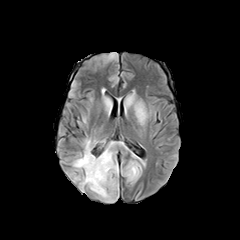
FLAIR MR image.
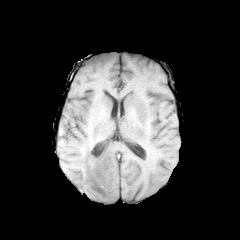
T1-weighted MRI.
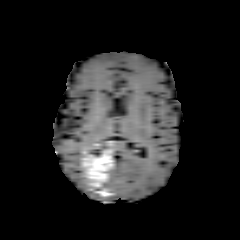
Same slice, post-contrast T1-weighted magnetic resonance.
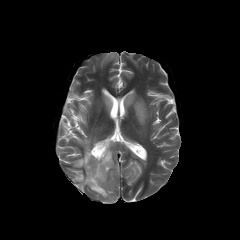
T2-weighted MRI of the same slice.
The enhancing tumor lies within bbox(82, 148, 111, 196). 3 edema regions are bounded by bbox(74, 156, 83, 167); bbox(73, 171, 88, 190); bbox(84, 138, 90, 155).